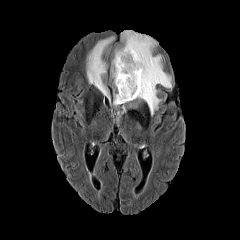
FLAIR MRI.
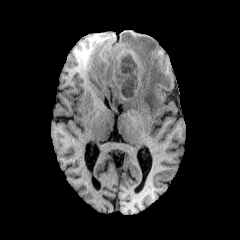
T1-weighted MR image.
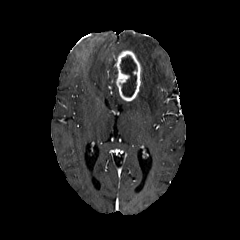
Post-contrast T1-weighted MR image.
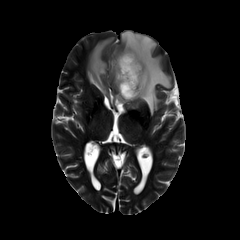
Same slice, T2-weighted MR.
240x240 px
The non-enhancing tumor core is located at <box>120,55,136,97</box>. The enhancing tumor appears at <box>113,49,143,101</box>. 3 edema regions appear at <box>113,93,125,104</box>, <box>110,30,171,115</box>, <box>87,37,113,103</box>.